Slice 54/155; Field of view 240 mm wide, 1.00 mm slice spacing
FLAIR MR image.
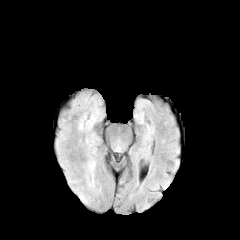
T1-weighted MR.
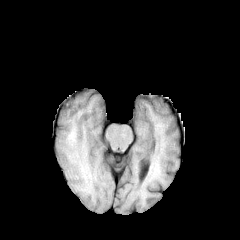
Post-contrast T1-weighted magnetic resonance.
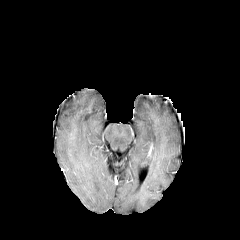
T2-weighted MRI.
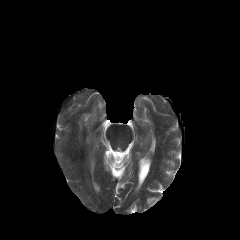
edema:
  - 90 160 94 183